Magnetic resonance
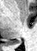 The posterior hippocampus lies within <bbox>13, 41, 19, 43</bbox>.